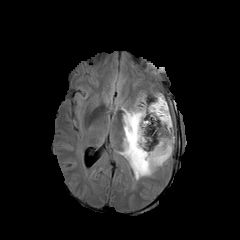
FLAIR MR.
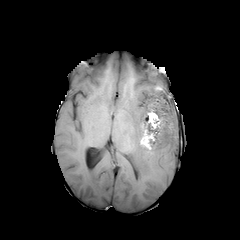
T1-weighted magnetic resonance of the same slice.
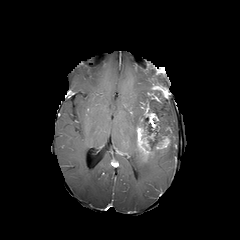
Post-contrast T1-weighted MR.
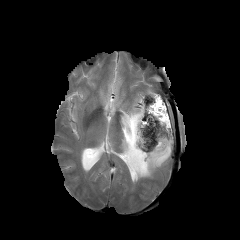
T2-weighted MR of the same slice.
Brain
2 enhancing tumor regions appear at 156, 137, 169, 149; 136, 127, 147, 155. The non-enhancing tumor core is located at 135, 96, 171, 161. The edema is located at 102, 73, 174, 183.